CT image. 512x512. Liver.
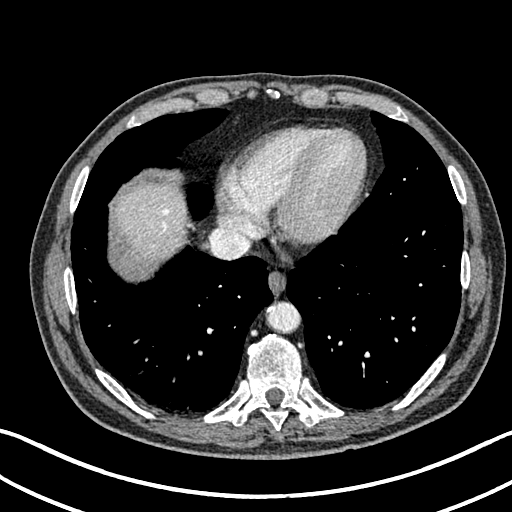

Liver at (left=115, top=184, right=184, bottom=264).